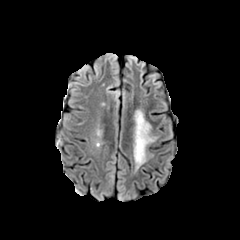
FLAIR MR image.
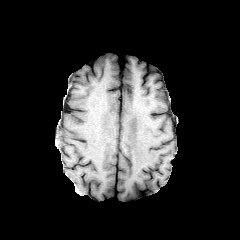
T1-weighted MR image of the same slice.
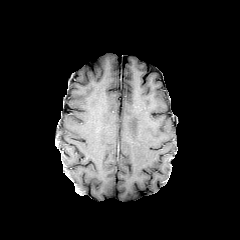
Post-contrast T1-weighted magnetic resonance.
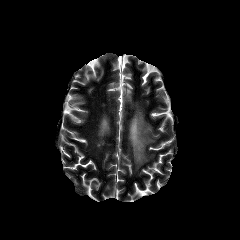
Same slice, T2-weighted magnetic resonance.
Head.
{
  "edema": [
    "box(133, 110, 156, 170)"
  ]
}